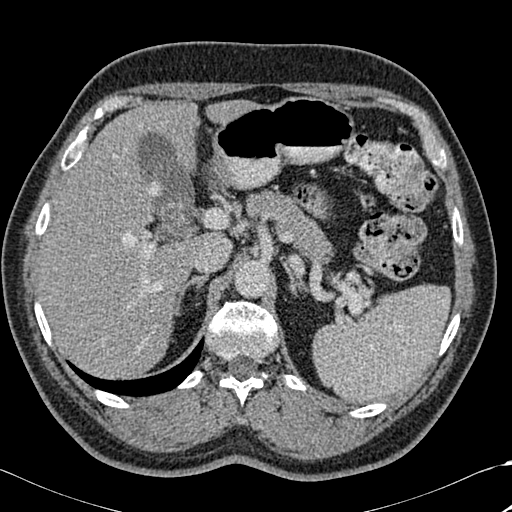

Liver, CT scan slice
liver: 213, 101, 249, 122; 40, 104, 199, 379 | bone: 67, 128, 86, 159; 351, 403, 385, 417; 36, 204, 49, 234; 35, 304, 50, 343; 285, 375, 305, 389; 452, 210, 462, 243; 207, 302, 277, 403; 96, 390, 127, 408; 179, 371, 201, 388; 440, 315, 459, 354 | lung: 67, 339, 203, 396